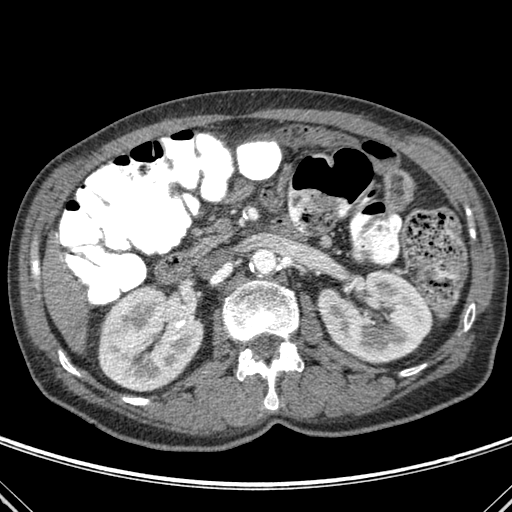

CT slice; Liver

Annotated regions:
- bone: [x1=58, y1=350, x2=80, y2=376], [x1=400, y1=364, x2=426, y2=376], [x1=223, y1=280, x2=303, y2=410], [x1=31, y1=256, x2=39, y2=276], [x1=122, y1=397, x2=149, y2=405], [x1=243, y1=208, x2=257, y2=219], [x1=464, y1=303, x2=474, y2=331]
- kidney: [x1=100, y1=287, x2=202, y2=390], [x1=319, y1=271, x2=431, y2=361]
- liver: [x1=44, y1=230, x2=88, y2=353]